CT scan slice; Slice index 123; 512x512 px; Field of view 364 mm wide, 2.50 mm slice spacing
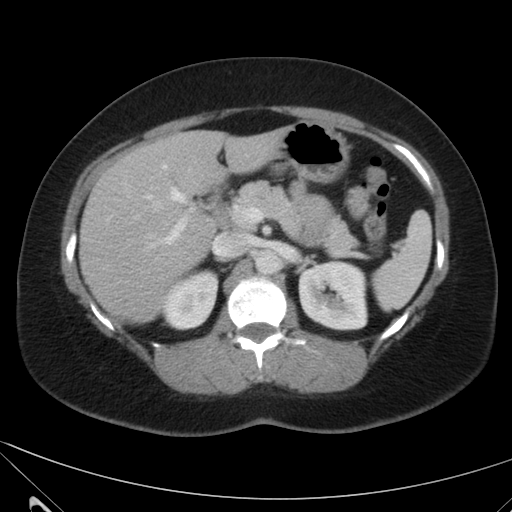

Liver at l=80, t=130, r=279, b=321.
Kidney at l=300, t=262, r=365, b=328; l=163, t=274, r=215, b=327.